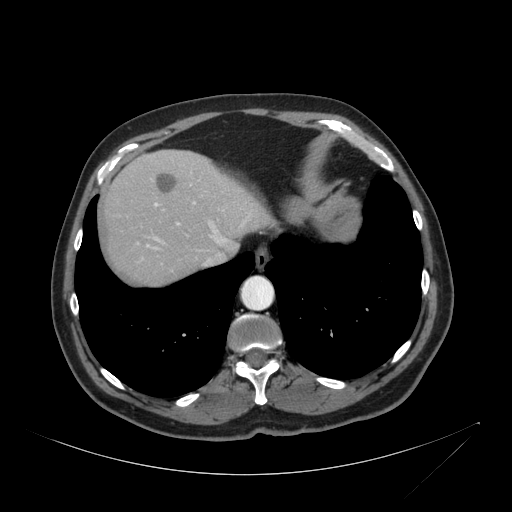

CT image
Liver at <box>101,151,271,284</box>.